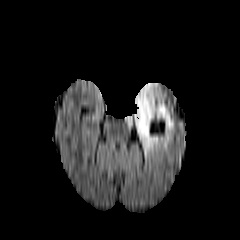
FLAIR MRI.
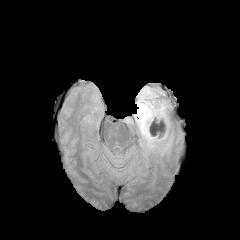
Same slice, T1-weighted magnetic resonance.
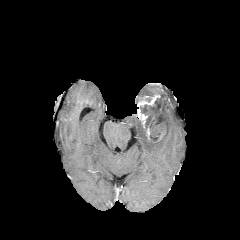
Post-contrast T1-weighted MR.
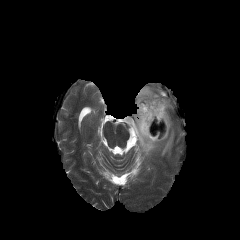
T2-weighted MR.
Edema: <box>125,84,173,155</box>.
Enhancing tumor: <box>137,94,159,127</box>.